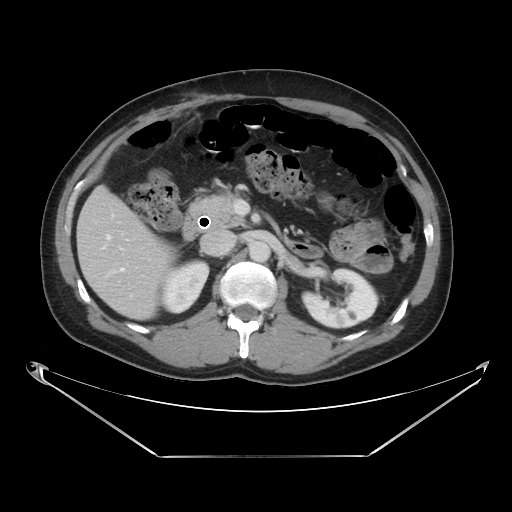
CT scan slice; Image size 512x512

The pancreatic tumor is located at <box>191,195,232,218</box>. The pancreas is located at <box>208,195,243,230</box>.